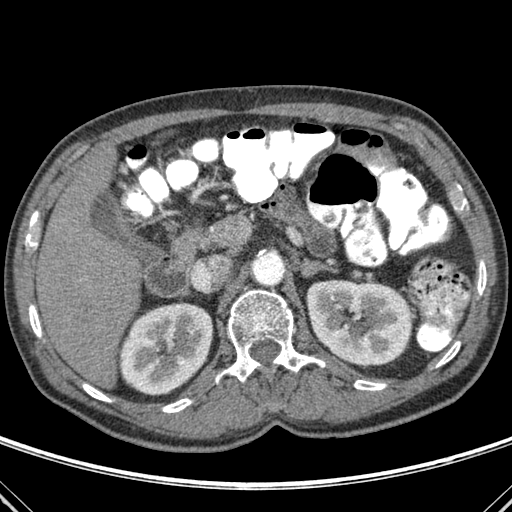

Abdomen. CT image.

The liver is bounded by (37,154,141,386). 2 kidney regions are located at (308,281,410,364), (121,304,211,393). 9 bone regions appear at (456,193,467,210), (215,290,325,382), (25,211,37,246), (354,380,386,390), (477,260,486,295), (436,341,460,367), (162,398,192,412), (29,305,41,337), (82,383,111,402).